FLAIR MRI.
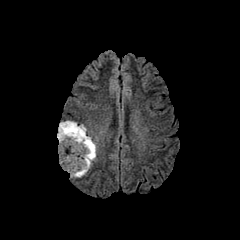
T1-weighted MR.
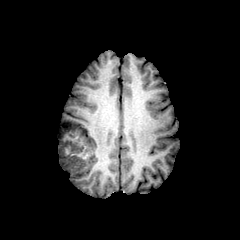
Post-contrast T1-weighted MR.
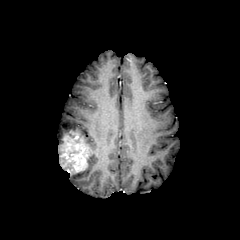
T2-weighted MRI.
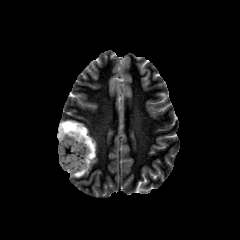
Brain; 240x240
Findings:
• enhancing tumor: bbox(60, 131, 88, 173)
• non-enhancing tumor core: bbox(60, 121, 94, 157)
• edema: bbox(60, 120, 96, 177)